FLAIR MRI.
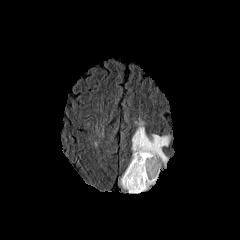
T1-weighted MR.
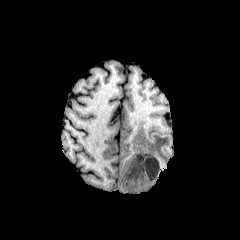
Post-contrast T1-weighted MRI.
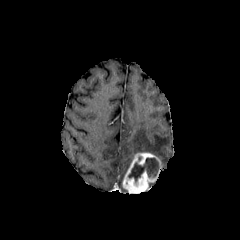
T2-weighted magnetic resonance.
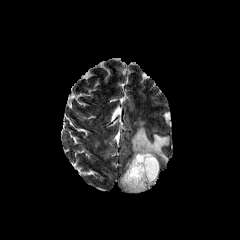
The enhancing tumor is located at x1=123 y1=152 x2=160 y2=192. The edema is bounded by x1=131 y1=118 x2=170 y2=168. The non-enhancing tumor core appears at x1=127 y1=158 x2=160 y2=183.